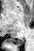
Hippocampus, MR
{"posterior_hippocampus": ["[x1=11, y1=38, x2=24, y2=45]"]}